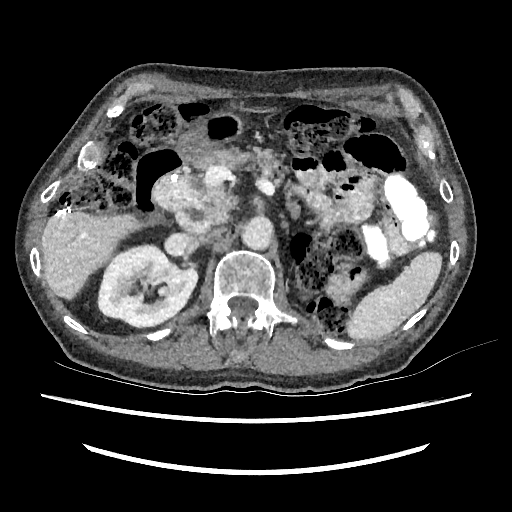
CT slice. Image size 512x512. Liver. liver:
  - 42 212 135 298
kidney:
  - 98 246 197 326